Slice index 82; Image size 240x240; Image width 240 mm
FLAIR magnetic resonance.
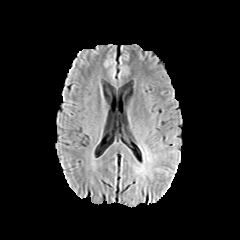
T1-weighted magnetic resonance.
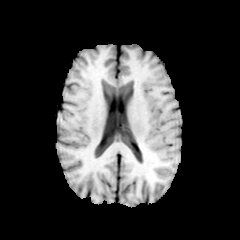
Post-contrast T1-weighted MR image.
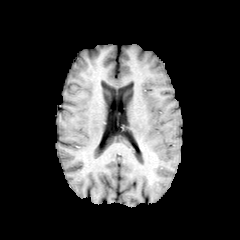
T2-weighted MRI.
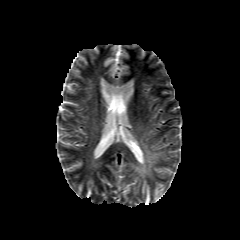
Edema — 142:150:149:163.